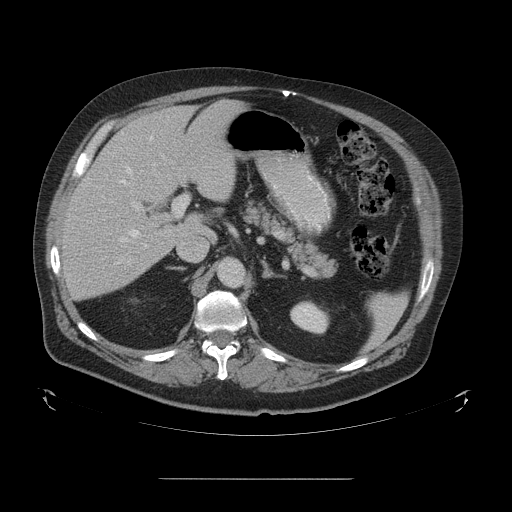
CT slice | Liver | 512x512
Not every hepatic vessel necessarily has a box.
Hepatic vessel: bounding box l=149, t=140, r=154, b=142; l=179, t=245, r=202, b=260; l=131, t=201, r=141, b=213; l=142, t=243, r=147, b=247; l=118, t=229, r=140, b=242; l=153, t=162, r=155, b=166; l=114, t=253, r=130, b=264; l=154, t=173, r=157, b=176; l=173, t=196, r=187, b=216; l=117, t=164, r=133, b=185.